FLAIR magnetic resonance.
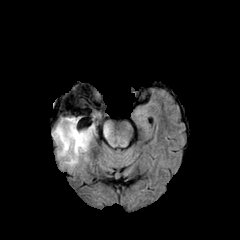
T1-weighted MR.
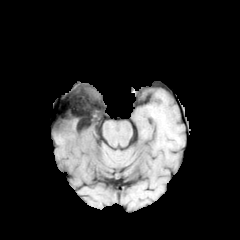
Post-contrast T1-weighted MR.
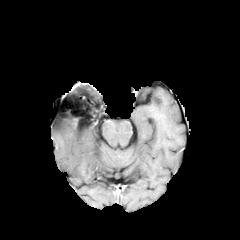
T2-weighted magnetic resonance.
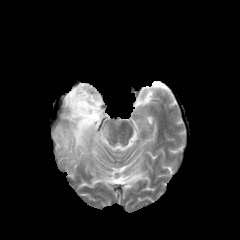
Head.
2 edema regions are located at box(53, 110, 101, 166); box(103, 124, 109, 137).